Abdomen, Slice index 6, Image width 422 mm, Computed tomography
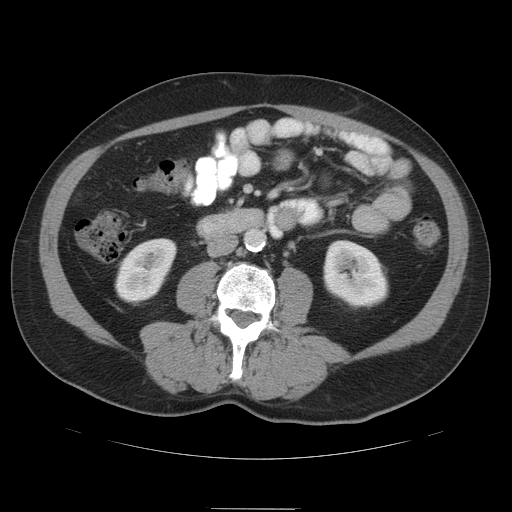

The pancreas is located at (x1=224, y1=208, x2=257, y2=231).